FLAIR MR.
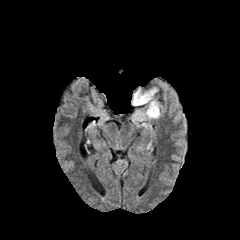
T1-weighted magnetic resonance.
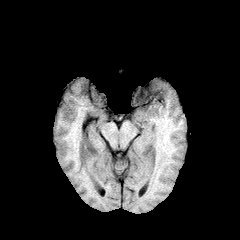
Post-contrast T1-weighted MR image.
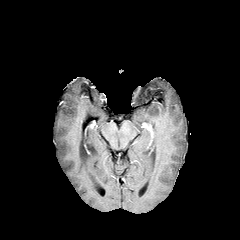
T2-weighted MRI.
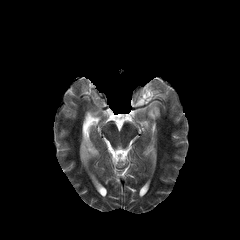
Head
Edema at l=132, t=88, r=161, b=121.